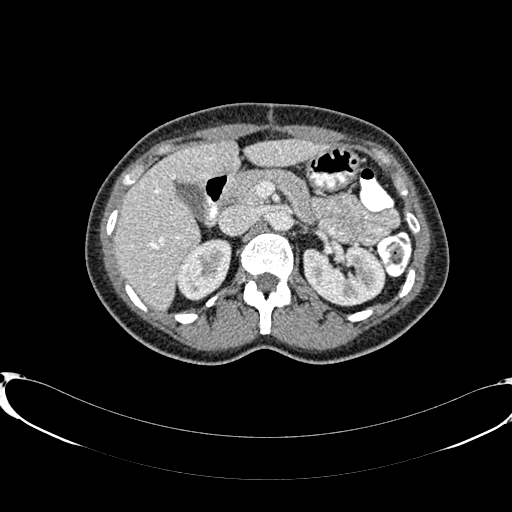 512x512 px | CT slice

Liver: l=114, t=142, r=238, b=309; l=245, t=140, r=327, b=166.
Kidney: l=304, t=247, r=383, b=304; l=179, t=241, r=229, b=298.